512x512 px. CT scan slice.
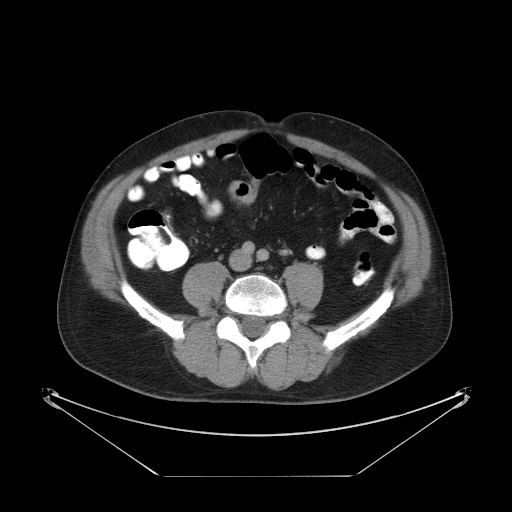
colon tumor: x1=228 y1=179 x2=258 y2=204